CT slice, 512x512
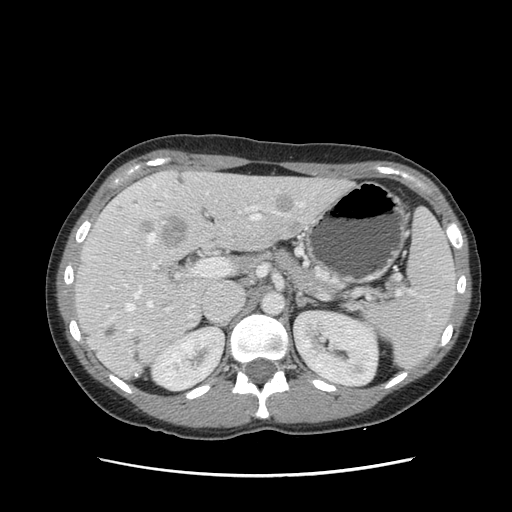
The pancreas is located at [x1=274, y1=250, x2=336, y2=294].